Field of view 240 mm wide, 1.00 mm slice spacing. 240x240.
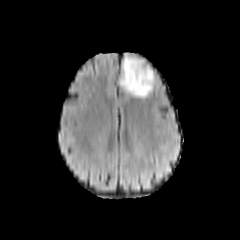
FLAIR MR image.
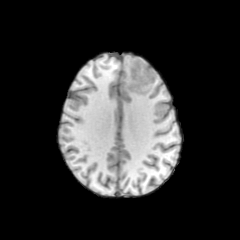
T1-weighted MR image of the same slice.
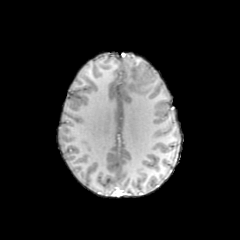
Post-contrast T1-weighted magnetic resonance.
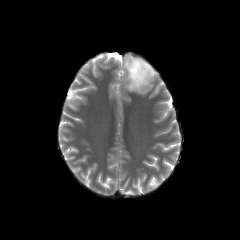
T2-weighted MR image of the same slice.
Non-enhancing tumor core: bounding box left=129, top=60, right=155, bottom=92.
Edema: bounding box left=145, top=62, right=154, bottom=74; left=120, top=54, right=147, bottom=96.